Slice 490 of 917 | Abdomen | CT image 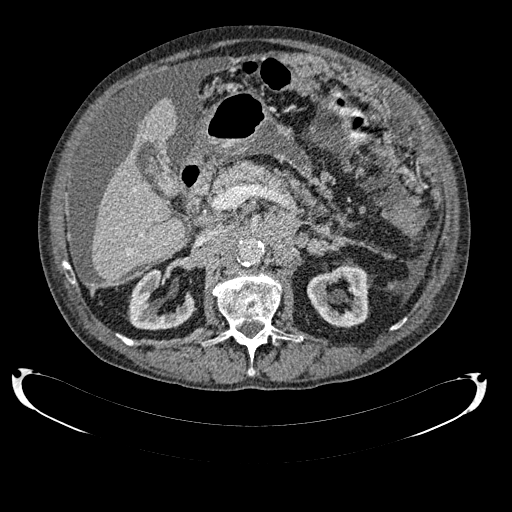 * liver: (92,96,185,284)
* kidney: (129,270,194,329), (307,266,367,326)